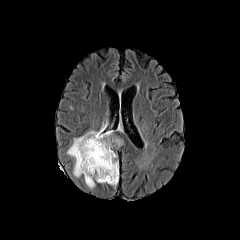
FLAIR MR image.
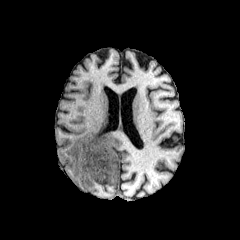
T1-weighted MRI.
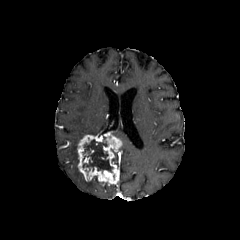
Post-contrast T1-weighted MR.
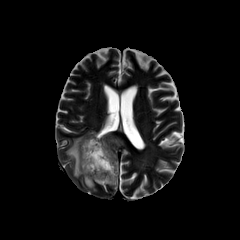
Same slice, T2-weighted MR image.
The non-enhancing tumor core lies within box=[82, 139, 113, 172]. The enhancing tumor is at box=[77, 131, 121, 185]. 2 edema regions appear at box=[67, 136, 83, 177]; box=[85, 179, 94, 189].